FLAIR MRI.
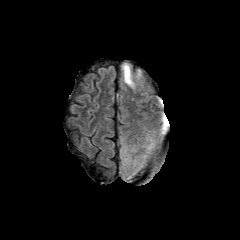
T1-weighted MR image.
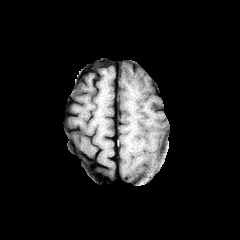
Post-contrast T1-weighted MRI.
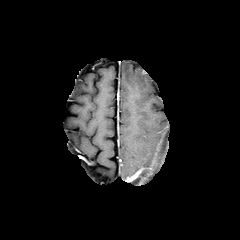
T2-weighted MR image.
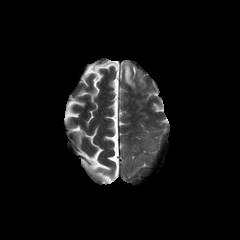
The edema is bounded by (121,62,141,87).